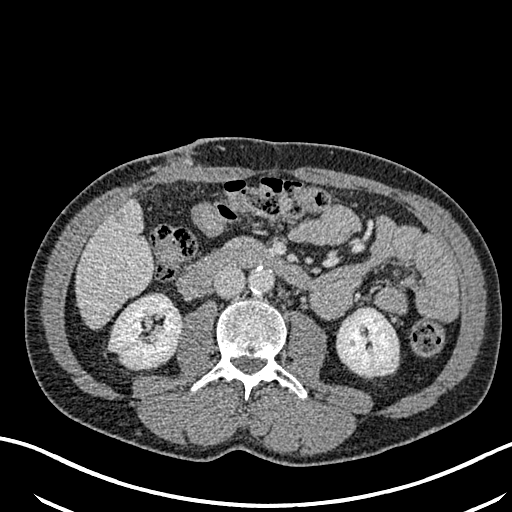 Image size 512x512, CT image

Liver lesion: bounding box (115, 212, 123, 220).
Kidney: bounding box (337, 308, 398, 375), (110, 294, 181, 368).
Liver: bounding box (76, 200, 151, 327).